FLAIR MRI.
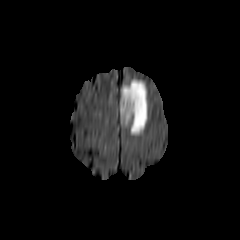
T1-weighted MR.
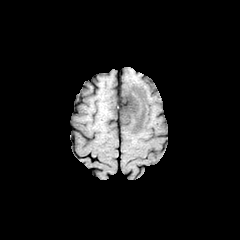
Post-contrast T1-weighted MR.
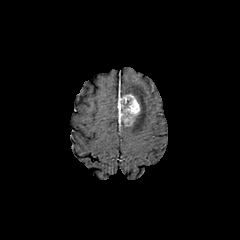
T2-weighted MR.
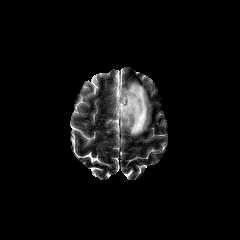
Brain
Segmented structures:
• edema: l=121, t=79, r=149, b=135
• enhancing tumor: l=118, t=90, r=140, b=125